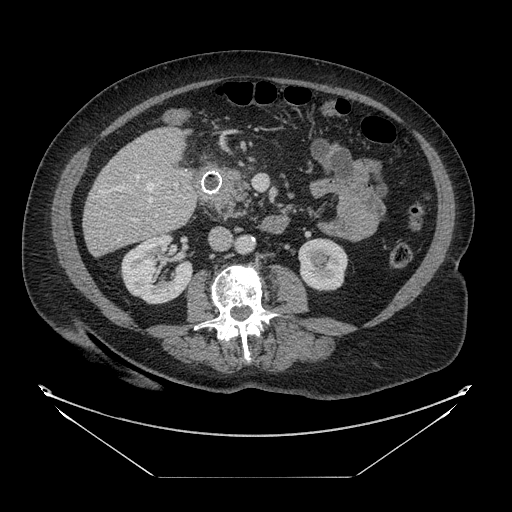 Abdomen; Computed tomography; 512x512 px

The pancreatic tumor lies within 221:175:233:200. The pancreas is at 218:171:250:218.